FLAIR MR image.
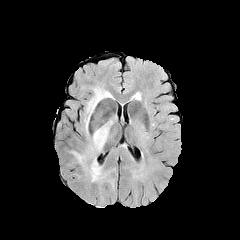
T1-weighted MR image.
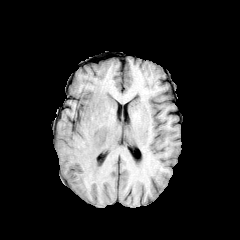
Post-contrast T1-weighted MR image.
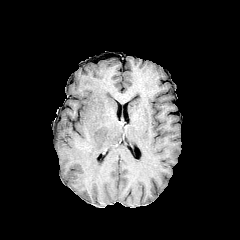
T2-weighted MRI.
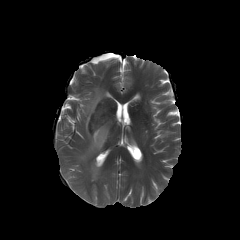
240x240 px | Brain
<segmentation>
  <edema>x1=84 y1=86 x2=114 y2=135, x1=87 y1=121 x2=111 y2=155, x1=73 y1=152 x2=108 y2=181</edema>
</segmentation>